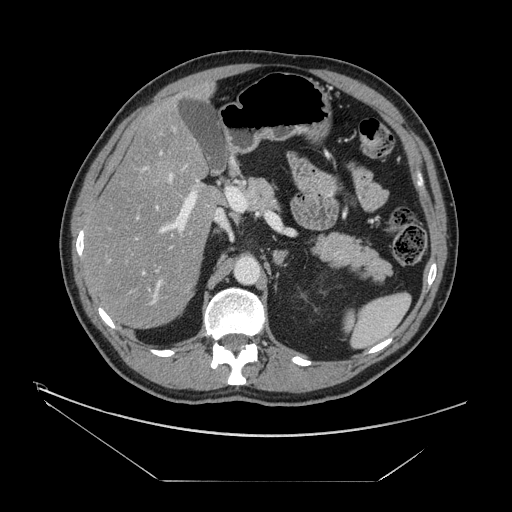 Abdomen, CT slice

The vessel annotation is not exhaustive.
- hepatic vessel: l=161, t=192, r=195, b=231; l=158, t=282, r=160, b=286; l=169, t=174, r=172, b=179